Abdomen. CT image.
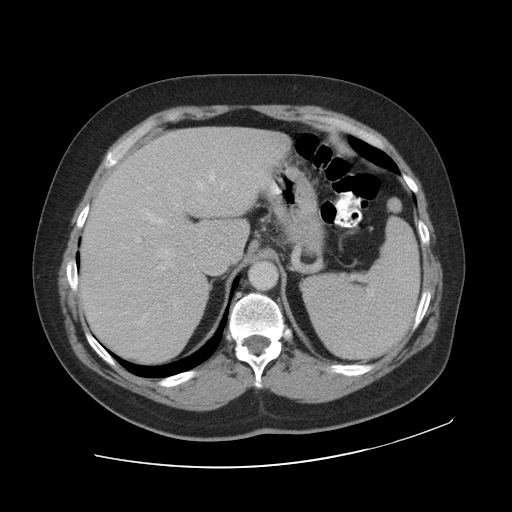
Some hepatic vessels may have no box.
15 hepatic vessel regions appear at region(140, 208, 166, 222); region(198, 182, 203, 190); region(137, 321, 140, 324); region(254, 165, 256, 168); region(112, 217, 118, 220); region(136, 238, 140, 242); region(206, 172, 214, 182); region(213, 156, 214, 157); region(221, 183, 226, 188); region(165, 262, 171, 264); region(161, 267, 164, 269); region(158, 249, 174, 258); region(148, 187, 150, 188); region(241, 164, 247, 167); region(233, 191, 236, 193).